Slice 115 of 155, Brain, 240x240 px
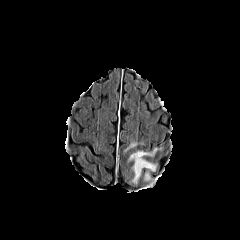
FLAIR MRI.
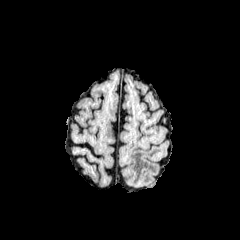
T1-weighted MRI.
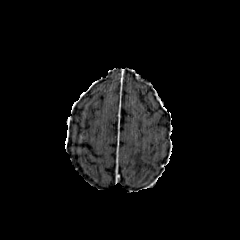
Post-contrast T1-weighted MRI of the same slice.
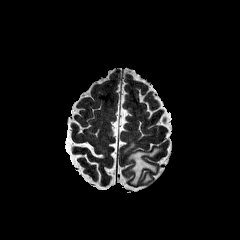
T2-weighted MRI.
3 edema regions appear at x1=124, y1=142, x2=137, y2=151; x1=143, y1=171, x2=151, y2=182; x1=128, y1=148, x2=161, y2=184.